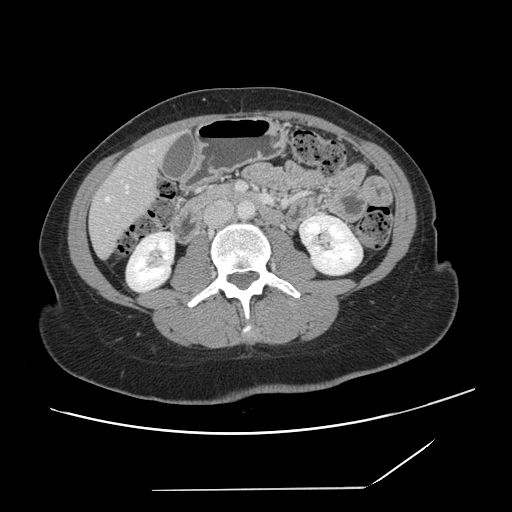 Abdomen | CT slice
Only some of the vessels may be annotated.
hepatic_vessel:
  - x1=151 y1=150 x2=154 y2=152
  - x1=106 y1=198 x2=109 y2=200
  - x1=126 y1=185 x2=128 y2=192